Slice 230 of 537, CT image 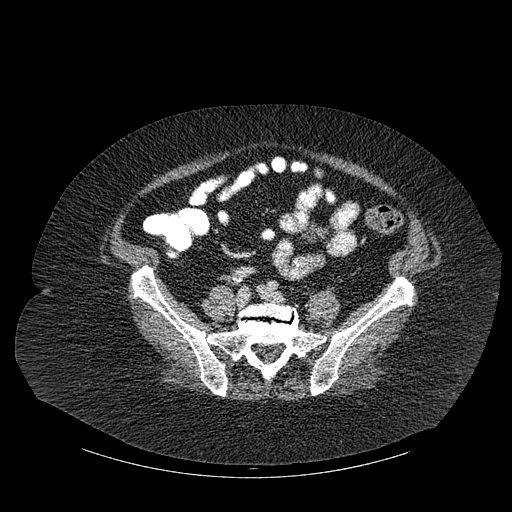

2 bone regions are located at region(310, 277, 413, 395); region(132, 265, 326, 396).